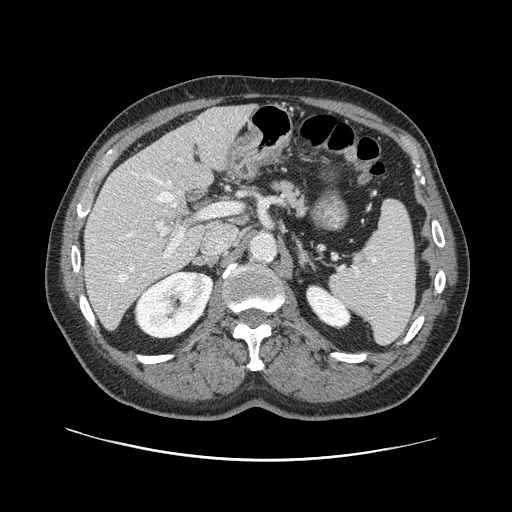
Computed tomography
The pancreas is at [268,177,310,218].